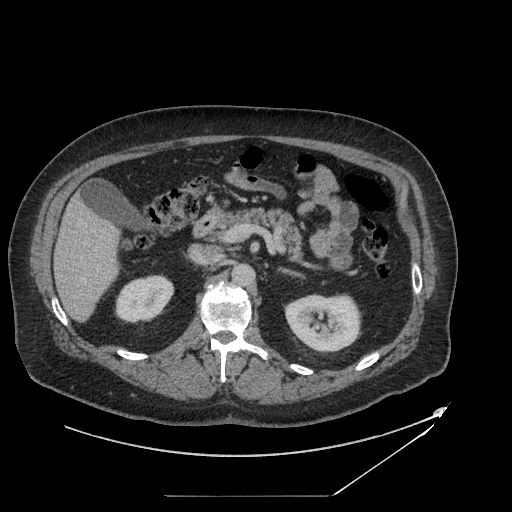

Abdomen. CT scan slice. pancreas: box=[210, 208, 314, 267]